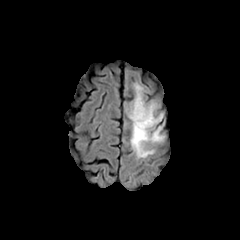
FLAIR MRI.
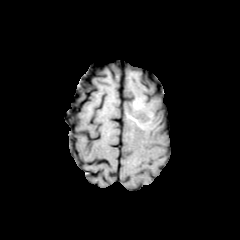
T1-weighted MR image.
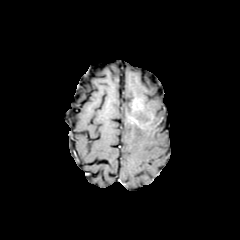
Same slice, post-contrast T1-weighted MRI.
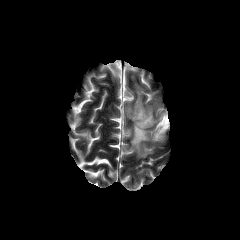
T2-weighted magnetic resonance.
Brain
3 edema regions appear at {"x1": 128, "y1": 119, "x2": 164, "y2": 158}, {"x1": 126, "y1": 101, "x2": 132, "y2": 117}, {"x1": 134, "y1": 83, "x2": 163, "y2": 122}. The enhancing tumor is bounded by {"x1": 133, "y1": 99, "x2": 142, "y2": 111}. The non-enhancing tumor core appears at {"x1": 132, "y1": 105, "x2": 154, "y2": 128}.